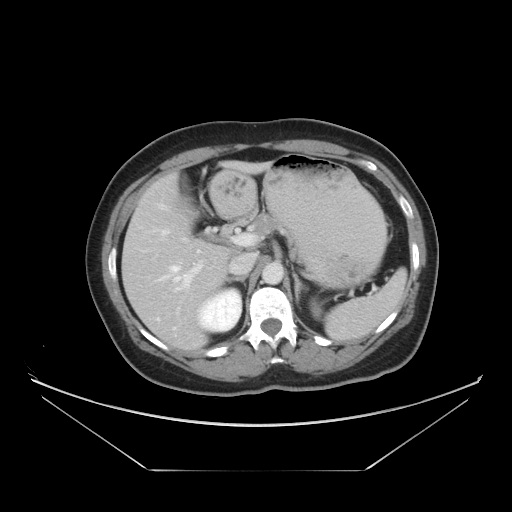 CT image
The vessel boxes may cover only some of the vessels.
3 hepatic vessel regions are bounded by 175:268:177:270, 193:266:200:271, 184:274:191:285.